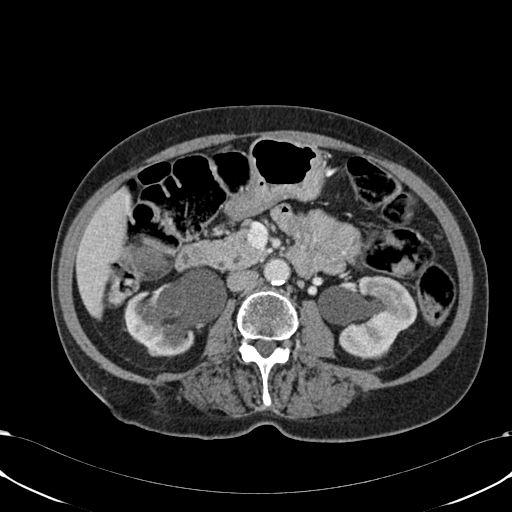

512x512; CT image
<segmentation>
  <kidney>[125, 291, 227, 355], [340, 277, 416, 357]</kidney>
  <liver>[75, 189, 130, 316]</liver>
</segmentation>